38x52 px. Magnetic resonance.
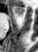

{"anterior_hippocampus": ["[x1=13, y1=7, x2=24, y2=15]"]}